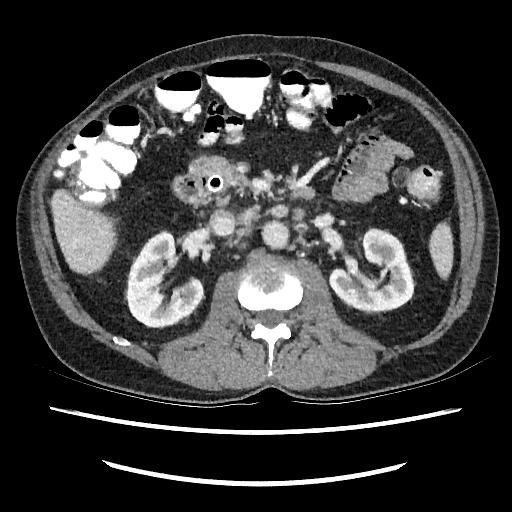 512x512, Computed tomography

The liver is located at <box>52,191,114,272</box>. 2 kidney regions appear at <box>127,233,202,326</box>, <box>330,230,413,310</box>.